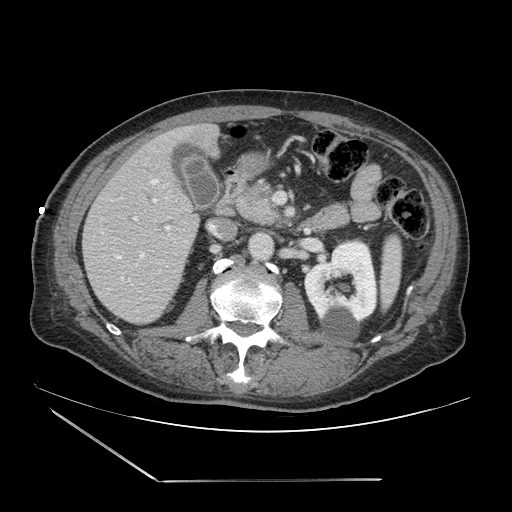

Image size 512x512, CT scan slice
Pancreas at x1=239 y1=188 x2=283 y2=225.
Pancreatic tumor at x1=252 y1=183 x2=270 y2=199.